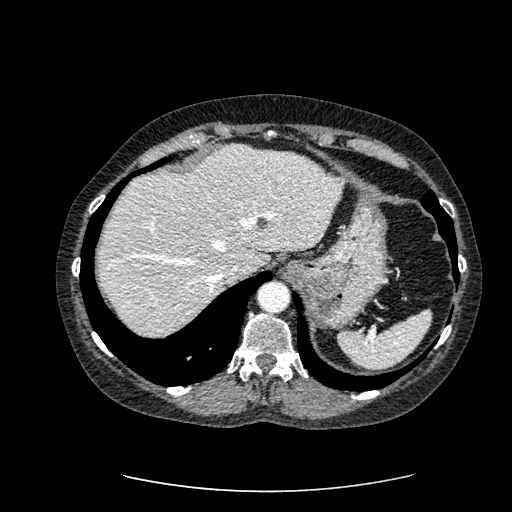

CT, 512x512

The liver is at 96 145 342 335. The liver lesion is bounded by 257 217 267 228.